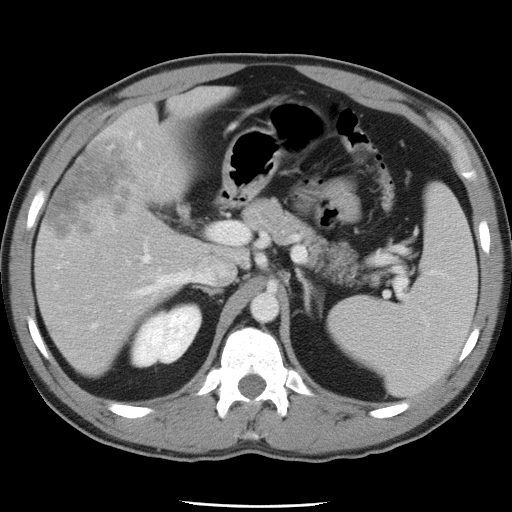
CT scan slice, Abdomen
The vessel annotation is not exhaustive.
hepatic vessel: <box>142,256,148,260</box>, <box>214,223,247,242</box>, <box>135,273,191,295</box>